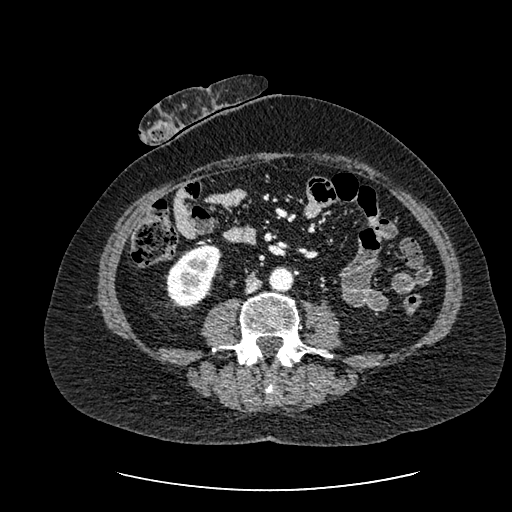
CT image

Kidney — bbox(167, 245, 219, 305).